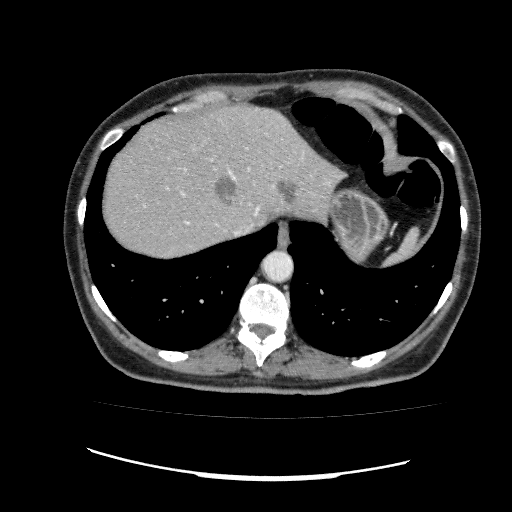
Abdomen. CT scan slice.
Liver lesion: 214, 178, 235, 205; 274, 180, 297, 203.
Liver: 103, 104, 347, 260.